512x512 px; Computed tomography; Field of view 700x700 mm 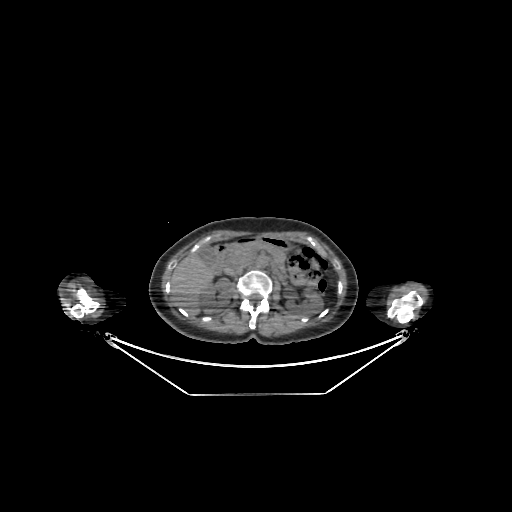 {
  "kidney": [
    "rect(197, 277, 233, 313)",
    "rect(285, 285, 323, 319)"
  ],
  "liver": [
    "rect(168, 251, 217, 314)"
  ]
}